FLAIR magnetic resonance.
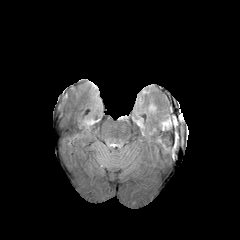
T1-weighted MR image.
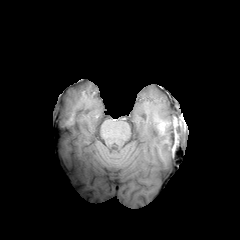
Post-contrast T1-weighted MRI.
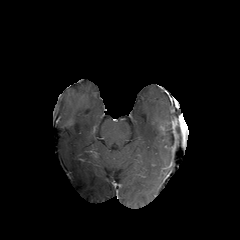
T2-weighted MR image.
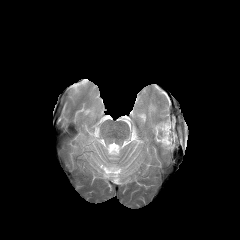
Head, 240x240 px
Edema = [148, 102, 157, 120], [132, 108, 145, 128], [152, 113, 171, 146], [103, 142, 120, 155].